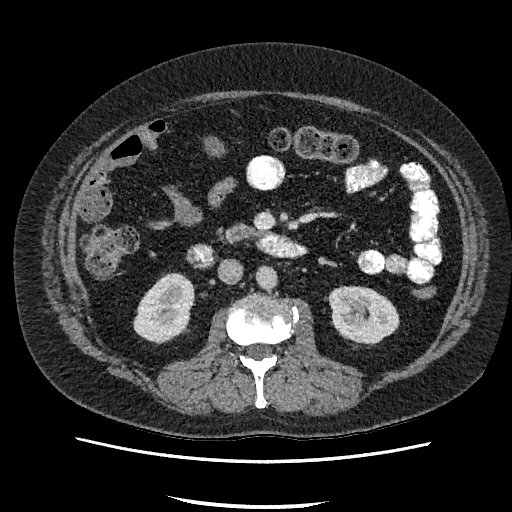 Abdomen, Image size 512x512, CT slice
2 kidney regions are located at [x1=330, y1=287, x2=397, y2=342], [x1=134, y1=275, x2=193, y2=340].